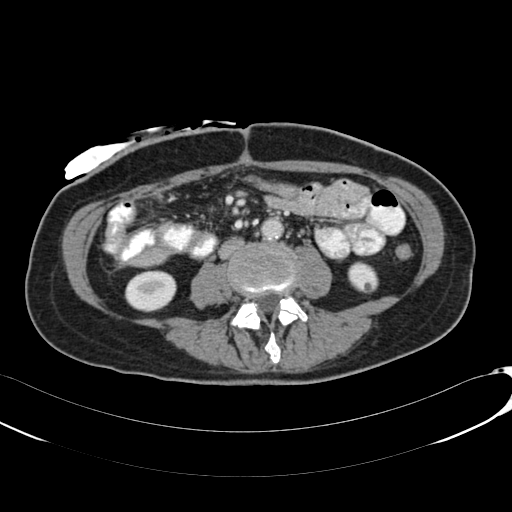
CT | Abdomen | Image size 512x512

2 kidney regions are bounded by (x1=350, y1=264, x2=375, y2=288), (x1=126, y1=272, x2=175, y2=310).